Image size 512x512 | CT | Abdomen | Slice index 137

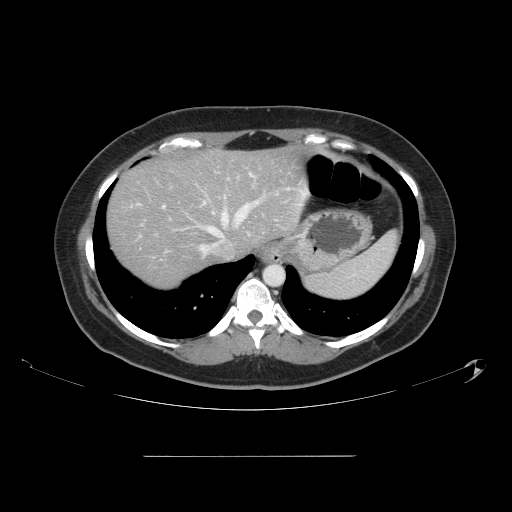

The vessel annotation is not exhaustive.
hepatic vessel: 249,173,251,175; 203,202,205,204; 224,196,225,198; 163,206,164,207; 205,226,222,237; 200,245,205,253; 287,188,288,189; 222,210,227,224; 235,200,259,225